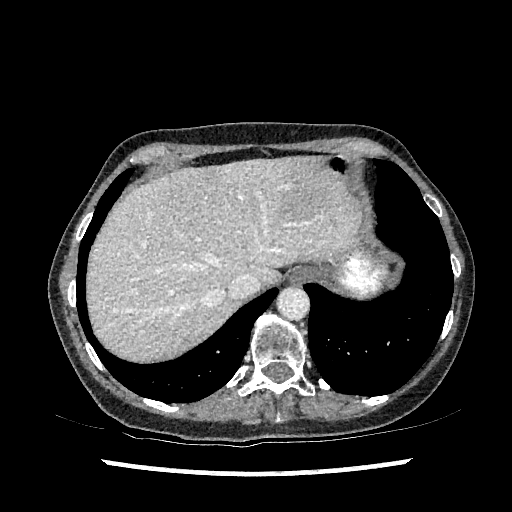

Liver, CT
liver: [87, 157, 361, 360] | focal liver lesion: [281, 158, 327, 221], [205, 166, 215, 175]